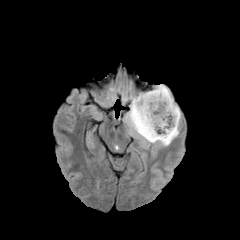
FLAIR MR.
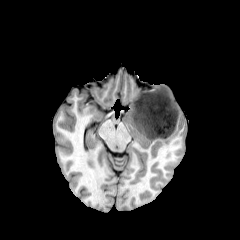
T1-weighted magnetic resonance of the same slice.
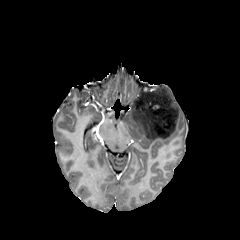
Post-contrast T1-weighted magnetic resonance.
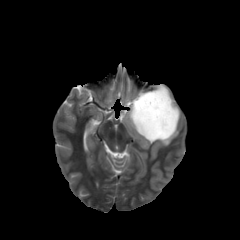
Same slice, T2-weighted magnetic resonance.
edema:
  - x1=122, y1=84, x2=181, y2=151
non-enhancing_tumor_core:
  - x1=132, y1=85, x2=177, y2=139